CT. Abdomen. Image size 512x512.

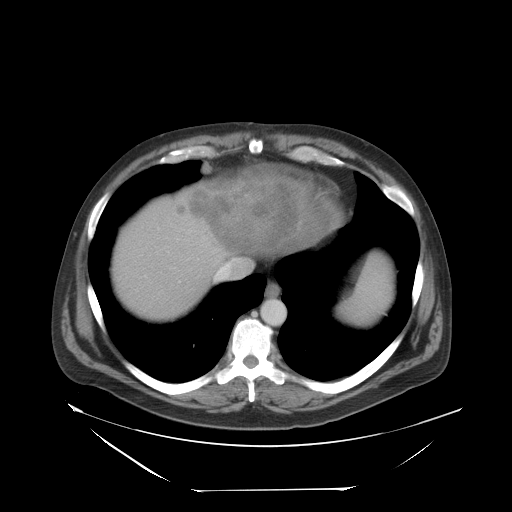
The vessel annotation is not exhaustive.
{
  "liver_tumor": [
    {"x1": 169, "y1": 175, "x2": 298, "y2": 253}
  ],
  "hepatic_vessel": [
    {"x1": 214, "y1": 249, "x2": 248, "y2": 280}
  ]
}